Head
FLAIR MR.
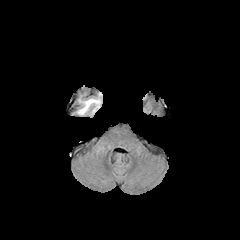
T1-weighted MR.
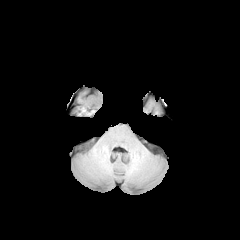
Post-contrast T1-weighted MRI.
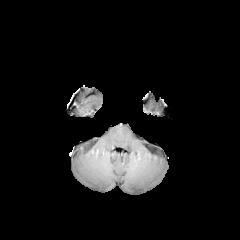
T2-weighted magnetic resonance.
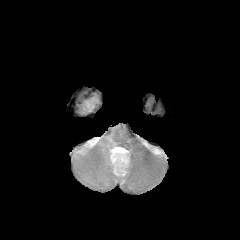
The edema is bounded by region(78, 98, 99, 114).